512x512, CT image, Lower abdomen
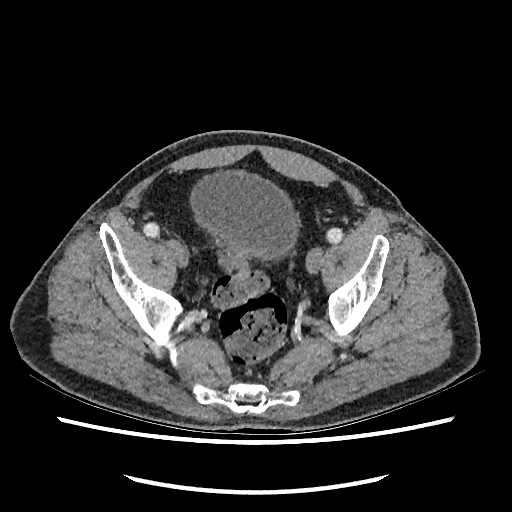

The urinary bladder appears at rect(190, 171, 297, 261).